Chest, Slice 534/565, CT image, 512x512 px

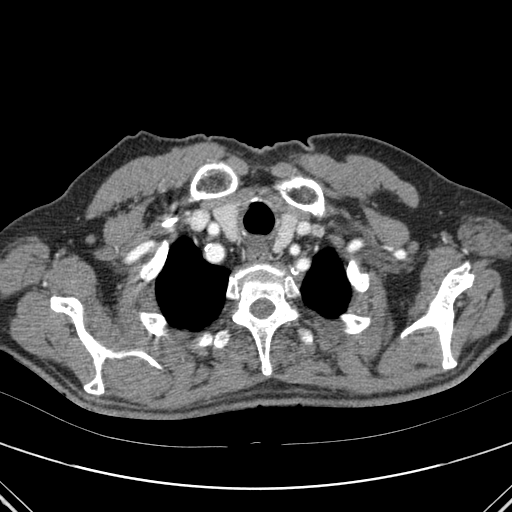

Lung at 301,248,350,317; 155,237,229,331.
Bone at 347,259,369,292; 341,314,370,333; 139,240,168,280; 159,217,177,231; 396,251,405,258; 226,264,299,375; 278,176,324,216; 50,296,123,394; 401,262,473,369; 139,312,165,335; 129,349,161,368; 196,331,228,348; 190,163,237,200; 302,331,312,343.